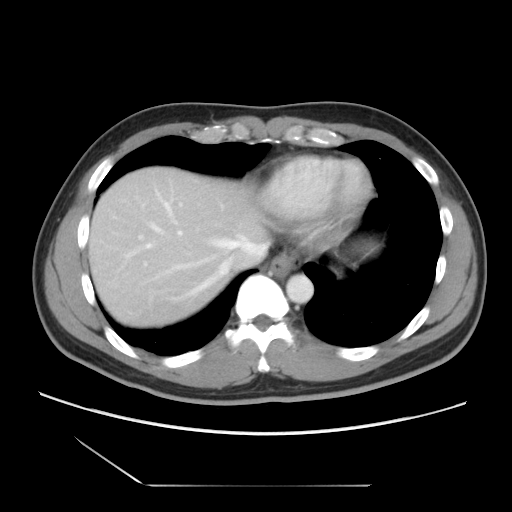 Liver | CT image
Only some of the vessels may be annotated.
7 hepatic vessel regions are bounded by bbox=[213, 235, 266, 255]; bbox=[147, 244, 149, 247]; bbox=[166, 204, 169, 211]; bbox=[153, 225, 158, 230]; bbox=[200, 282, 208, 287]; bbox=[179, 232, 181, 234]; bbox=[221, 262, 227, 273].